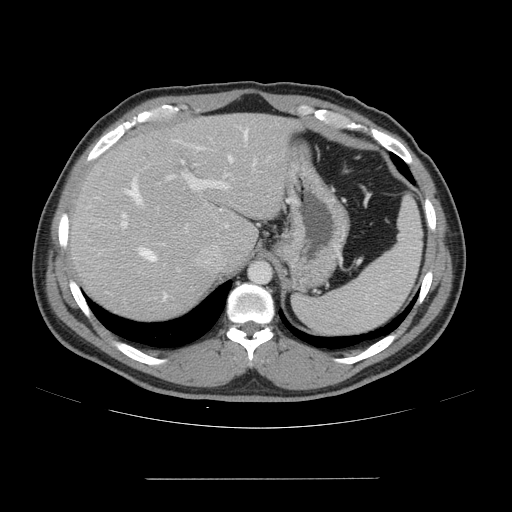

CT image.
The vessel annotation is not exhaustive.
15 hepatic vessel regions appear at 241:129:247:139, 122:221:126:227, 254:159:256:163, 125:175:141:204, 139:247:155:260, 164:293:167:299, 182:160:183:162, 185:224:187:228, 162:243:164:244, 229:156:232:161, 122:214:126:217, 189:145:202:149, 181:142:184:143, 183:173:227:189, 167:175:173:179.